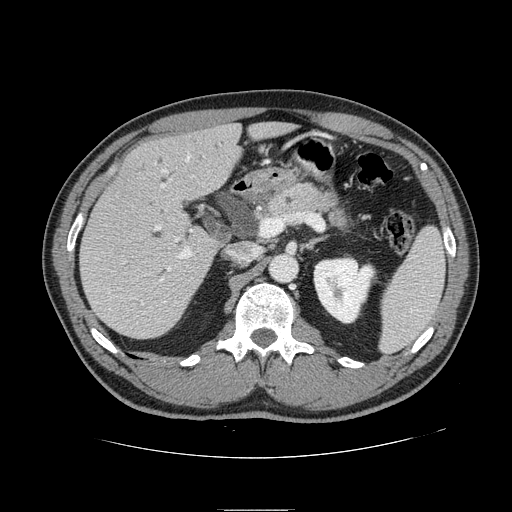

Computed tomography | Abdomen
Pancreas at bbox(266, 183, 350, 228).